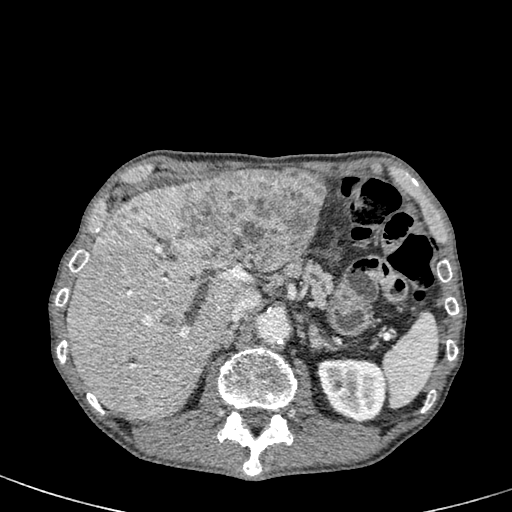

512x512, CT, Abdomen

Liver — box=[66, 182, 258, 418].
Kidney — box=[318, 360, 388, 420].
Hepatic lesion — box=[134, 394, 145, 408]; box=[160, 314, 177, 327]; box=[109, 226, 127, 239]; box=[178, 169, 326, 277].